240x240 px
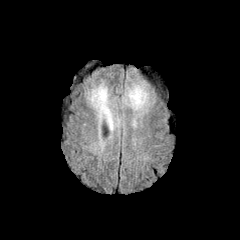
FLAIR MR image.
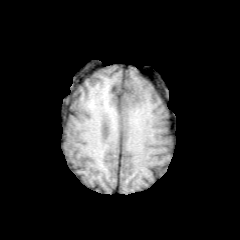
T1-weighted magnetic resonance of the same slice.
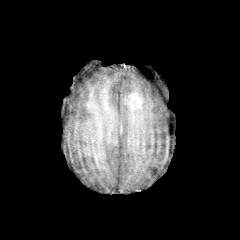
Post-contrast T1-weighted MR.
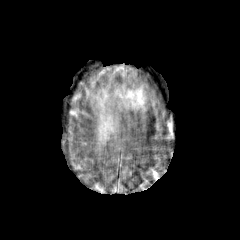
Same slice, T2-weighted MR image.
enhancing tumor: x1=128 y1=92 x2=141 y2=108 | edema: x1=91 y1=86 x2=113 y2=131, x1=122 y1=85 x2=146 y2=110